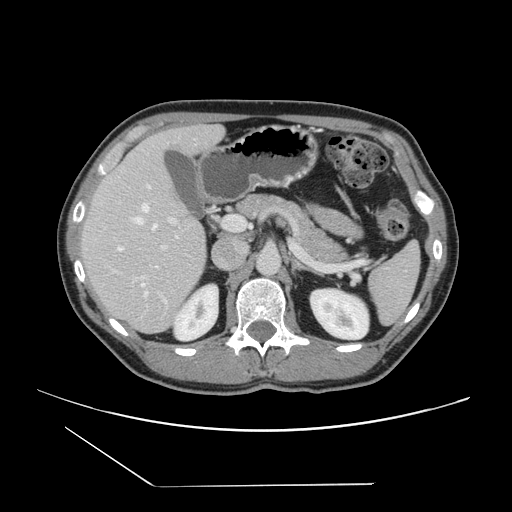 512x512 px, Liver, CT slice
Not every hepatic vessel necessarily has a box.
hepatic_vessel:
  - rect(132, 280, 133, 282)
  - rect(105, 181, 110, 182)
  - rect(194, 138, 197, 144)
  - rect(138, 277, 140, 279)
  - rect(146, 304, 147, 308)
  - rect(165, 301, 166, 303)
  - rect(111, 269, 117, 272)
  - rect(155, 266, 157, 267)
  - rect(141, 278, 144, 282)